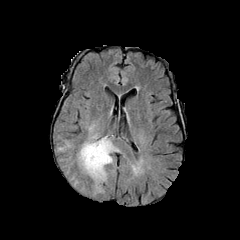
FLAIR MRI.
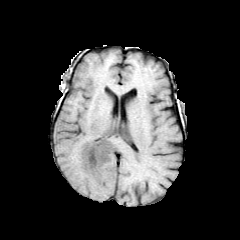
T1-weighted MRI of the same slice.
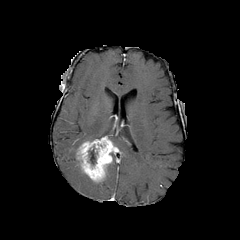
Same slice, post-contrast T1-weighted MR.
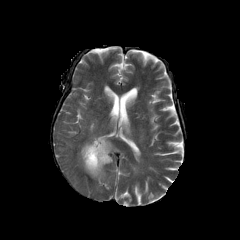
T2-weighted magnetic resonance.
Head
enhancing_tumor:
  - <box>77,136,117,182</box>
non-enhancing_tumor_core:
  - <box>88,149,95,164</box>
edema:
  - <box>73,154,86,176</box>
  - <box>108,133,122,150</box>
  - <box>82,119,103,142</box>
  - <box>92,151,116,196</box>